CT slice; Abdomen

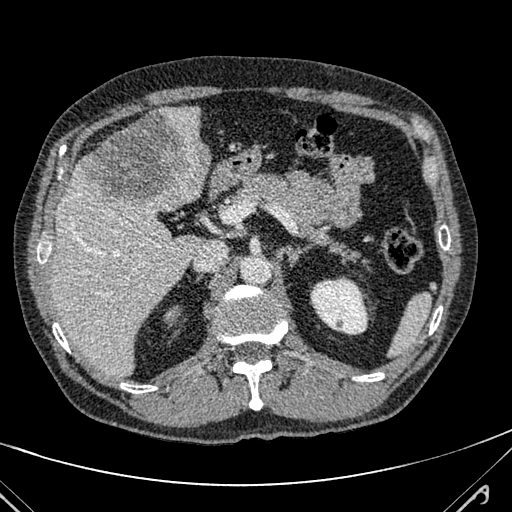 liver:
  - region(51, 160, 202, 376)
  - region(167, 105, 200, 135)
liver_lesion:
  - region(78, 109, 209, 202)